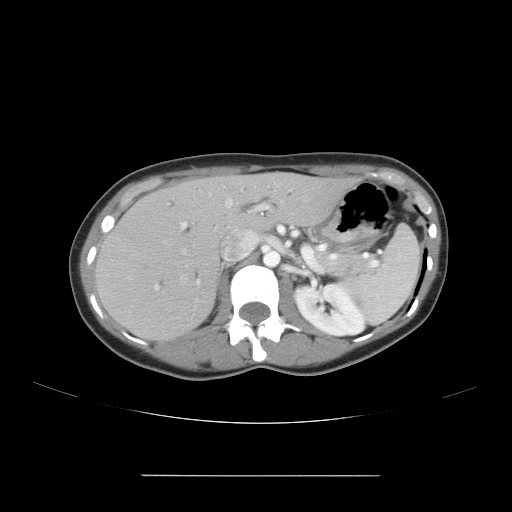

CT slice, Image size 512x512, Abdomen
{
  "pancreas": [
    "(left=317, top=253, right=376, bottom=274)"
  ]
}